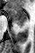 Magnetic resonance; Medial temporal lobe
The posterior hippocampus is located at 20 26 21 27. The anterior hippocampus lies within 6 7 27 25.